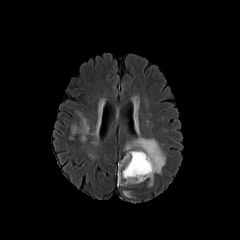
FLAIR MRI.
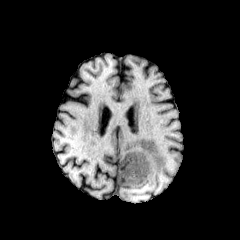
Same slice, T1-weighted MR.
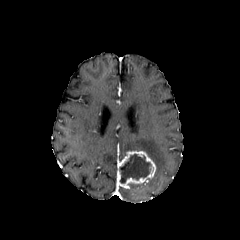
Post-contrast T1-weighted MR.
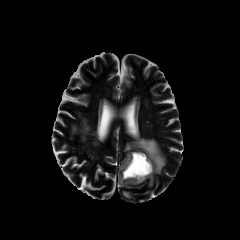
T2-weighted MR.
Brain.
Annotated regions:
• edema: (left=125, top=137, right=166, bottom=174)
• non-enhancing tumor core: (left=120, top=154, right=150, bottom=183)
• enhancing tumor: (left=116, top=150, right=156, bottom=188)